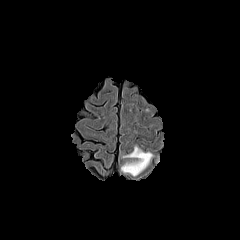
FLAIR magnetic resonance.
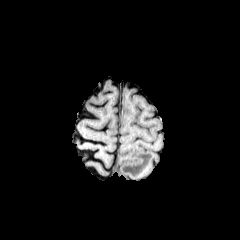
T1-weighted magnetic resonance.
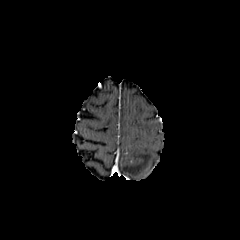
Post-contrast T1-weighted MR image of the same slice.
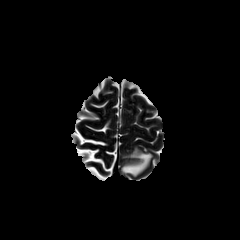
T2-weighted MR image of the same slice.
Segmented structures:
• edema: rect(121, 146, 153, 176)